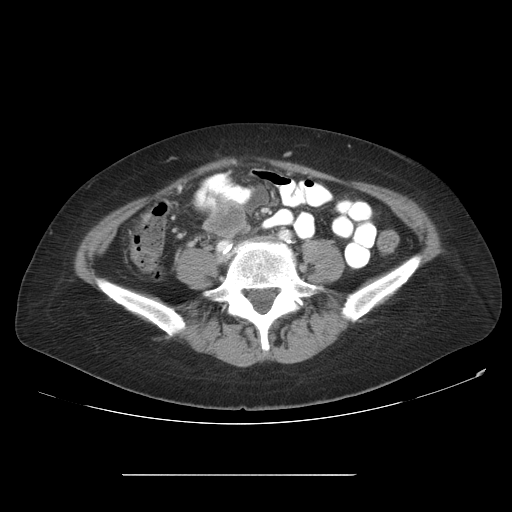 CT scan slice, 512x512
Segmented structures:
• colon tumor: (x1=204, y1=197, x2=244, y2=237)